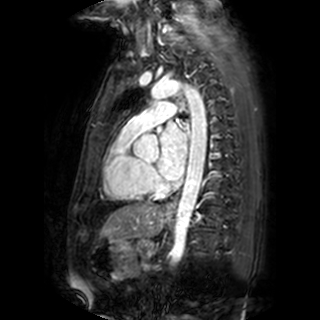
Cardiac. MRI.
• left atrium: region(156, 121, 186, 181)